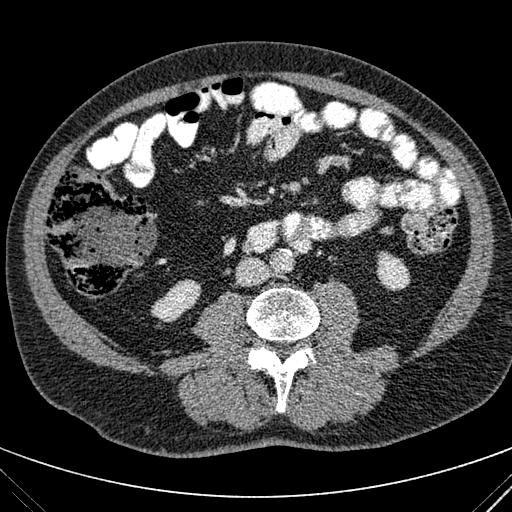

CT scan slice; 512x512 px

Segmented structures:
* kidney: <box>151,280,200,321</box>, <box>377,251,409,289</box>